512x512; Computed tomography; Abdomen
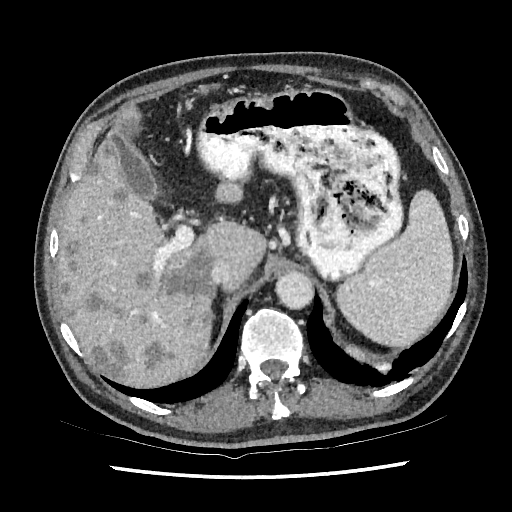
The principal 15 liver lesion regions (of 16) appear at 83,281,124,317; 83,162,100,181; 65,307,76,319; 199,308,210,326; 180,316,194,330; 65,240,79,270; 134,269,151,288; 143,339,174,369; 114,117,137,137; 101,142,114,159; 93,342,130,383; 112,187,128,208; 58,283,70,296; 165,248,215,297; 138,315,148,323. 3 liver regions are located at 56,144,265,386; 217,182,241,202; 102,103,138,143.